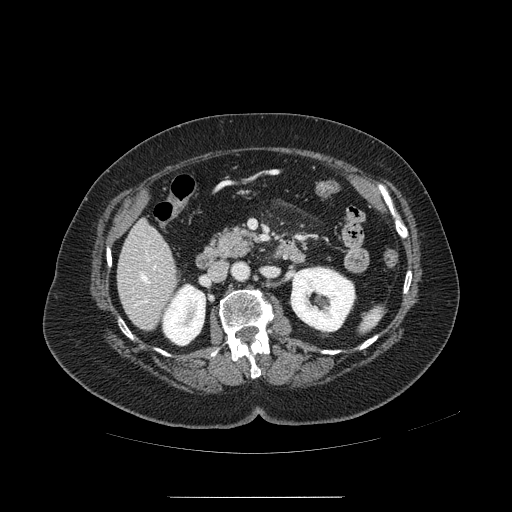

Abdomen | Computed tomography
Pancreas: rect(218, 224, 256, 261).